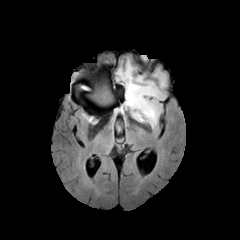
FLAIR MR.
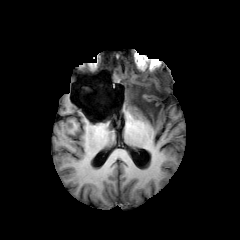
T1-weighted MR.
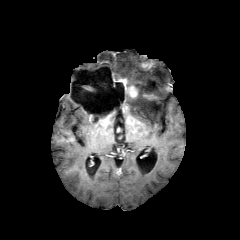
Post-contrast T1-weighted MRI of the same slice.
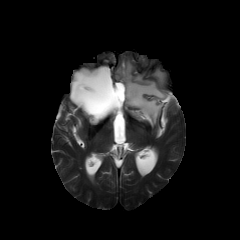
T2-weighted MR of the same slice.
Brain.
<segmentation>
  <edema>left=116, top=60, right=166, bottom=132</edema>
  <non-enhancing_tumor_core>left=122, top=76, right=153, bottom=101; left=94, top=86, right=111, bottom=103; left=110, top=111, right=118, bottom=124</non-enhancing_tumor_core>
  <enhancing_tumor>left=118, top=78, right=137, bottom=98</enhancing_tumor>
</segmentation>